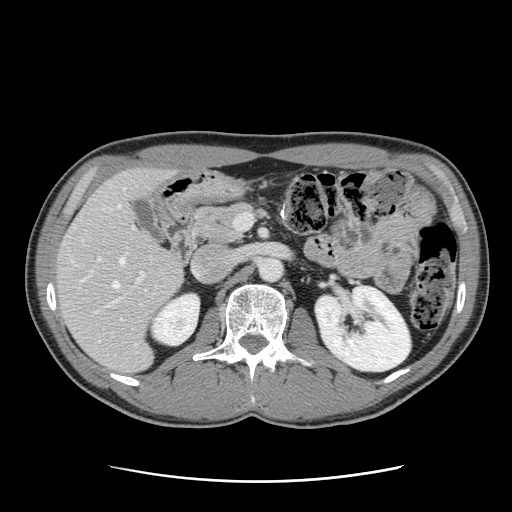 512x512 px; Liver; CT
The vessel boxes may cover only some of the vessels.
Hepatic vessel = (97,257,100,260), (117,205,119,207), (113,281,118,287), (81,279,84,280), (110,298,119,304), (119,257,124,264), (135,272,143,283), (93,311,97,312), (85,277,87,278), (132,226,133,228).